Image size 512x512; Abdomen; CT scan slice; Slice 28 of 41

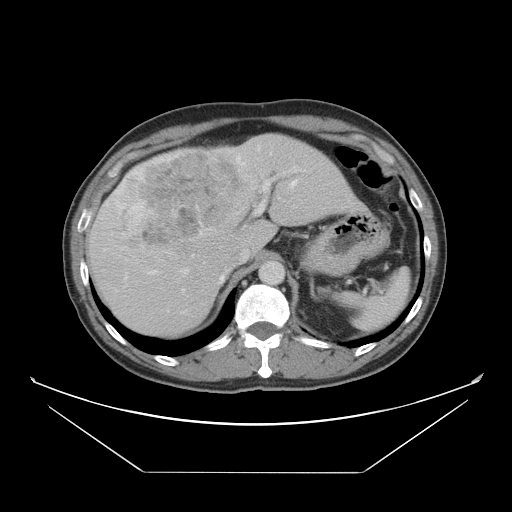
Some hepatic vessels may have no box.
Annotated regions:
- liver tumor: (x1=138, y1=151, x2=243, y2=244)
- hepatic vessel: (x1=200, y1=231, x2=202, y2=234), (x1=125, y1=284, x2=127, y2=286), (x1=124, y1=269, x2=127, y2=280), (x1=254, y1=200, x2=264, y2=214), (x1=208, y1=229, x2=215, y2=231), (x1=262, y1=179, x2=268, y2=191), (x1=181, y1=268, x2=188, y2=275), (x1=291, y1=166, x2=297, y2=171), (x1=182, y1=289, x2=184, y2=290), (x1=250, y1=186, x2=255, y2=189), (x1=149, y1=270, x2=156, y2=274), (x1=289, y1=180, x2=296, y2=189), (x1=192, y1=254, x2=193, y2=256)